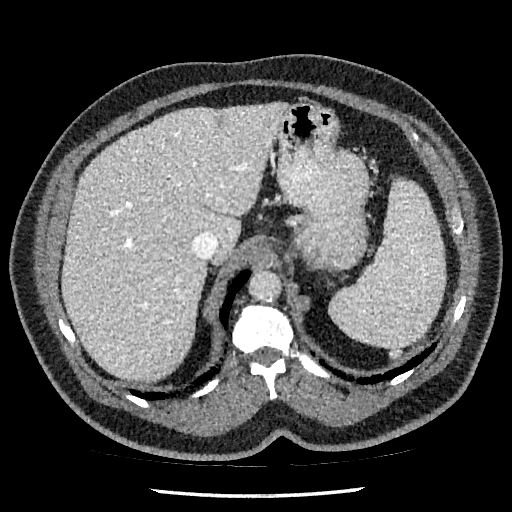
CT slice. 512x512. Abdomen.

The liver is at (x1=62, y1=103, x2=286, y2=380). The focal liver lesion lies within (x1=217, y1=116, x2=226, y2=128).